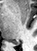 37x51, Hippocampus, MR
posterior hippocampus: 12:42:18:44